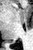
MRI slice
The posterior hippocampus appears at x1=7, y1=40, x2=15, y2=42.